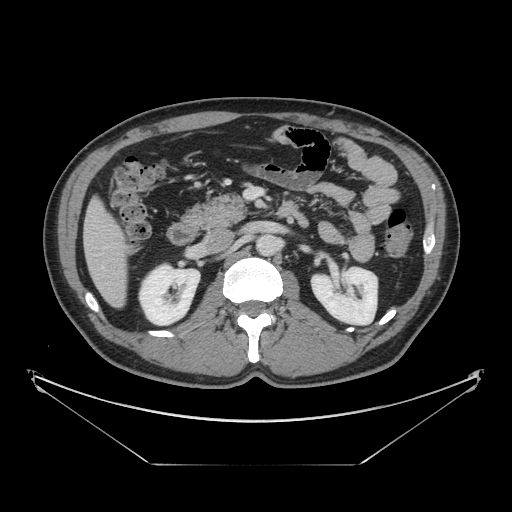

512x512 | CT image
* pancreas: box=[183, 193, 247, 227]